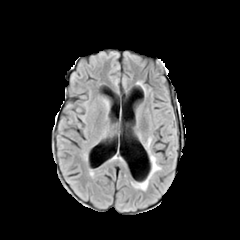
FLAIR MR.
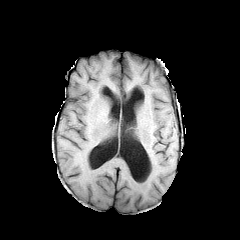
T1-weighted MR.
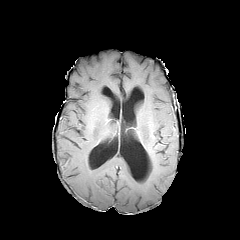
Post-contrast T1-weighted MR.
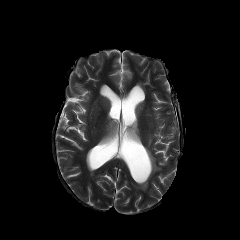
T2-weighted MRI.
Brain
The edema appears at (left=132, top=137, right=161, bottom=190).